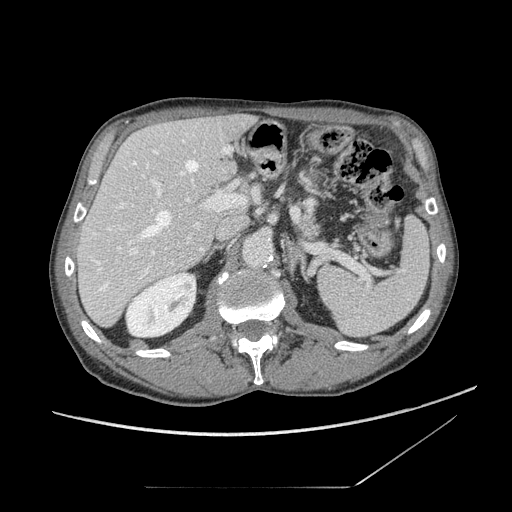

CT scan slice
pancreas: <bbox>301, 210, 319, 238</bbox>